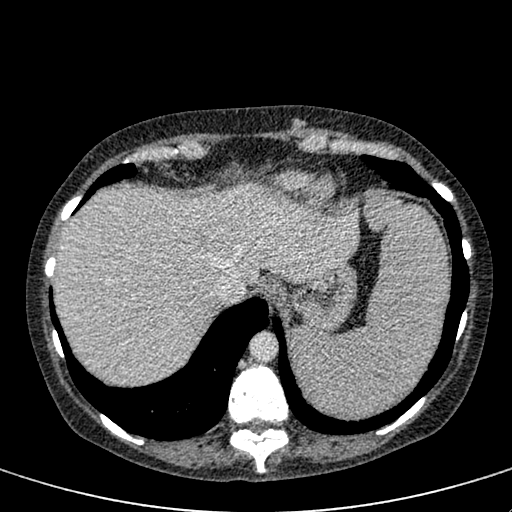 CT image

focal_liver_lesion:
  - region(196, 233, 211, 247)
liver:
  - region(57, 185, 359, 385)